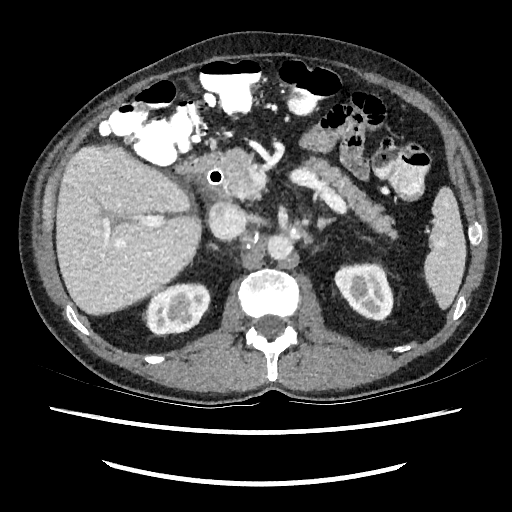

Abdomen | CT scan slice
{"liver": ["(left=56, top=146, right=200, bottom=313)"], "kidney": ["(left=335, top=265, right=392, bottom=319)", "(left=148, top=285, right=209, bottom=333)"]}